Abdomen | CT | 512x512 | Slice 325 of 519
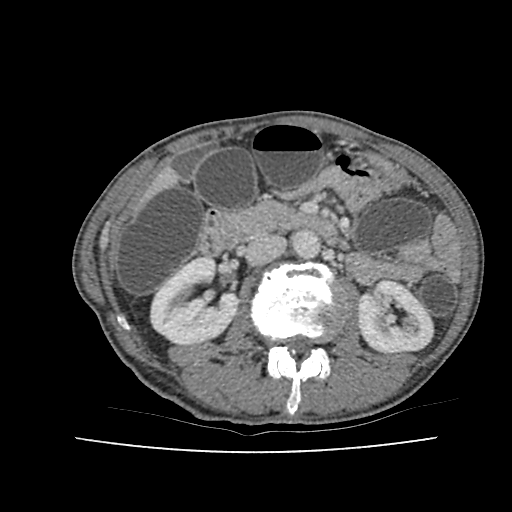
<segmentation>
  <kidney>{"x1": 151, "y1": 258, "x2": 237, "y2": 343}, {"x1": 359, "y1": 281, "x2": 432, "y2": 351}</kidney>
  <liver>{"x1": 149, "y1": 176, "x2": 172, "y2": 196}</liver>
</segmentation>